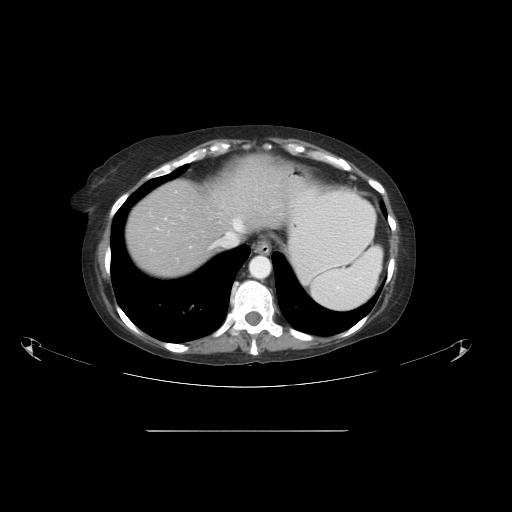

CT slice; Abdomen

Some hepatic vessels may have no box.
4 hepatic vessel regions are bounded by [215, 240, 219, 244], [156, 227, 158, 228], [227, 233, 234, 235], [233, 219, 242, 231].